Lung, CT scan slice
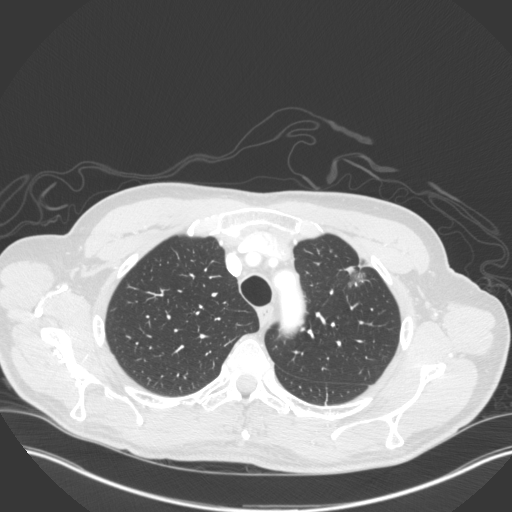 Lung tumor: left=338, top=264, right=370, bottom=289.